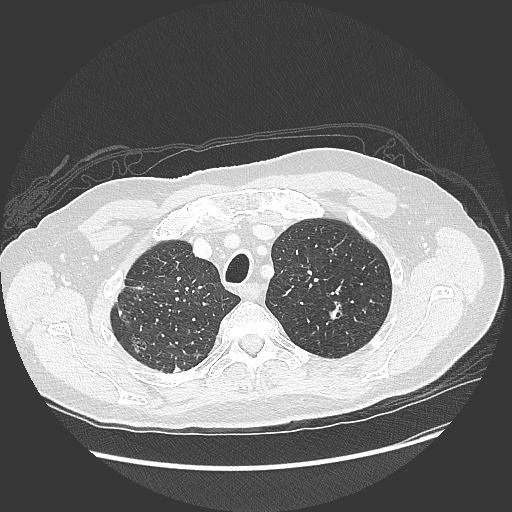
Thorax. CT image.

2 lung tumor regions are located at 125:284:145:291, 116:302:122:318.